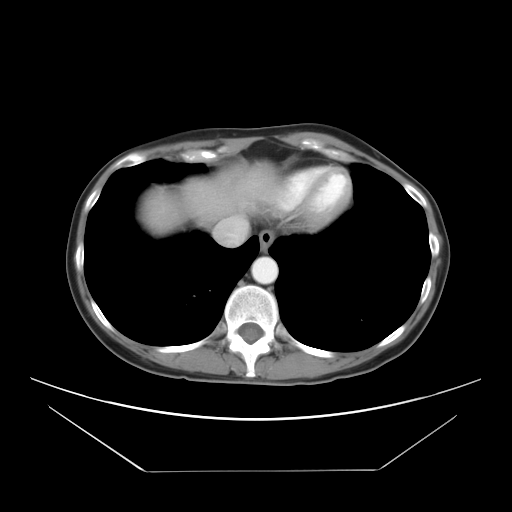 Liver. CT slice. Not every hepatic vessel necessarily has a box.
<segmentation>
  <hepatic_vessel>(254,183,256,184)</hepatic_vessel>
</segmentation>